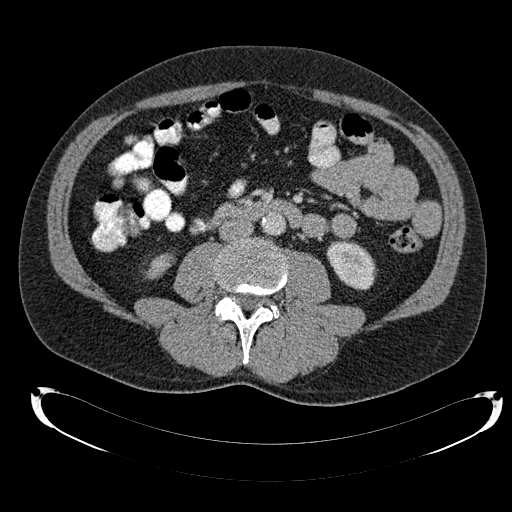

Abdomen | Computed tomography

2 kidney regions are bounded by {"x1": 327, "y1": 242, "x2": 374, "y2": 288}, {"x1": 149, "y1": 256, "x2": 169, "y2": 276}.